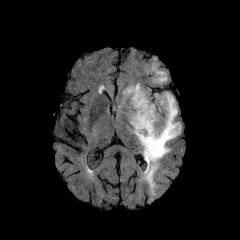
FLAIR MR image.
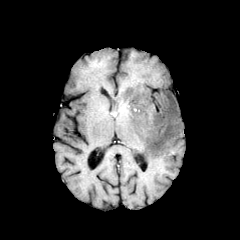
T1-weighted MRI.
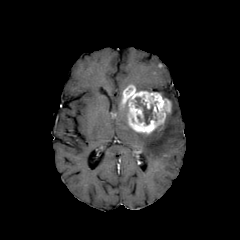
Same slice, post-contrast T1-weighted MRI.
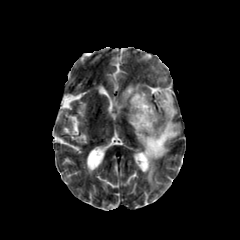
Same slice, T2-weighted magnetic resonance.
2 edema regions are located at rect(134, 91, 181, 186); rect(156, 70, 167, 82). The enhancing tumor lies within rect(122, 85, 172, 134). The non-enhancing tumor core is bounded by rect(143, 105, 152, 124).